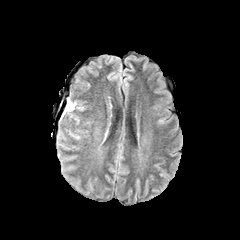
FLAIR MRI.
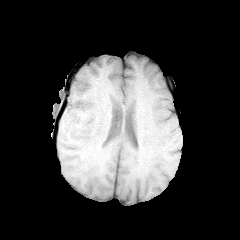
T1-weighted MR image.
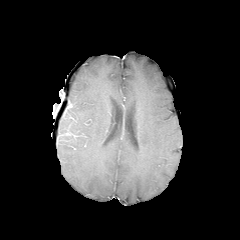
Post-contrast T1-weighted MR image.
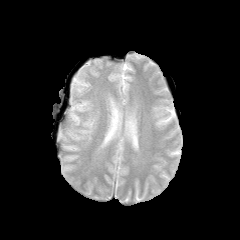
T2-weighted MR.
Edema: left=72, top=129, right=82, bottom=139; left=64, top=98, right=83, bottom=122.